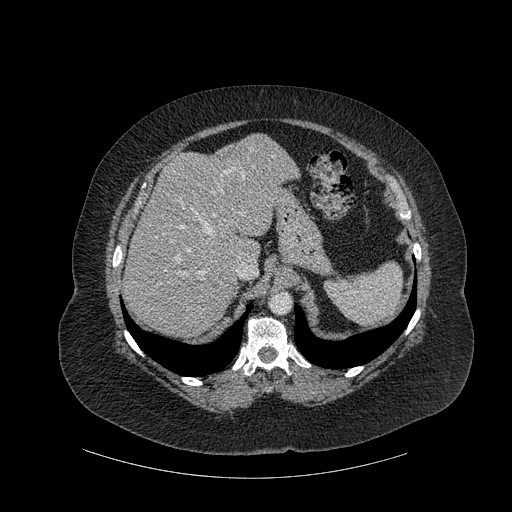

Liver; Computed tomography
<segmentation>
  <lung>294, 283, 416, 368; 122, 305, 251, 376</lung>
  <bone>113, 246, 121, 266; 406, 310, 419, 334; 124, 331, 142, 355; 413, 243, 420, 259; 233, 317, 310, 375; 182, 377, 201, 385; 345, 366, 362, 376; 401, 211, 410, 218</bone>
  <liver>122, 133, 299, 337</liver>
</segmentation>